Slice 34/87, CT image
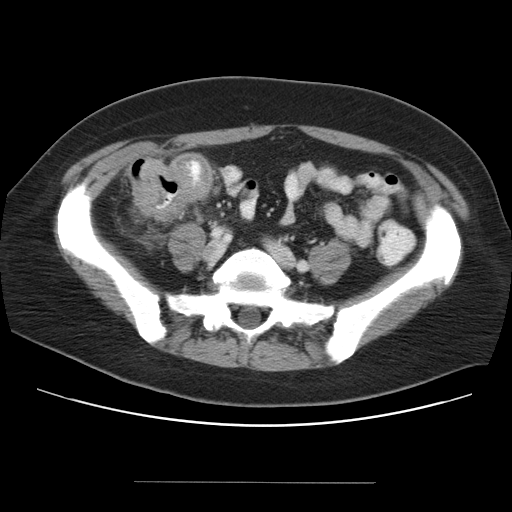 Colon tumor — (left=133, top=159, right=206, bottom=219).